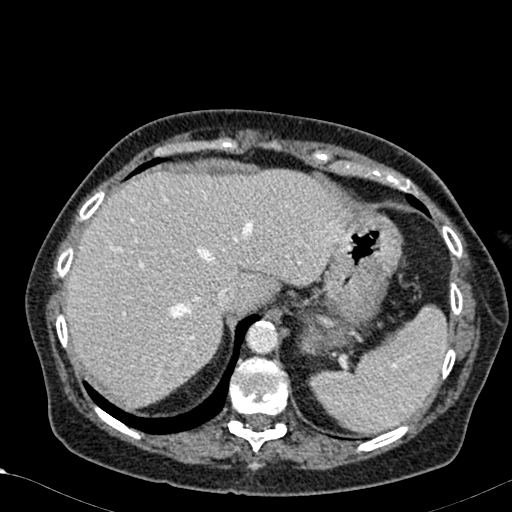
512x512 px | CT scan slice | Liver

The liver lies within <bbox>68, 170, 348, 405</bbox>.